CT slice | Field of view 472x472 mm | Liver | 512x512 | Slice 23 of 45 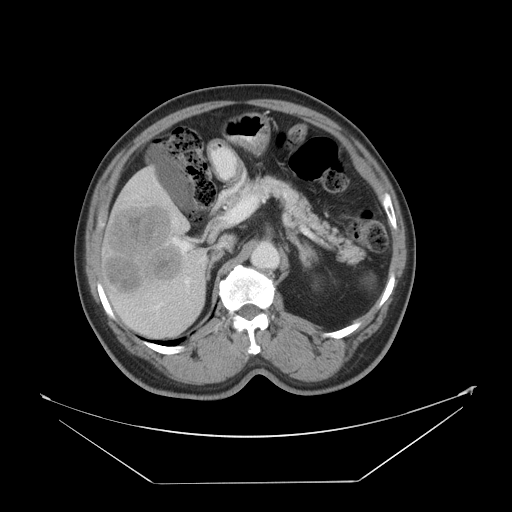

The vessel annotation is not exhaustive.
Liver tumor = box(105, 207, 182, 293).
Hepatic vessel = box(184, 270, 187, 272); box(172, 237, 190, 256); box(172, 218, 178, 226); box(199, 256, 204, 264); box(184, 275, 192, 292); box(187, 262, 189, 265); box(149, 302, 163, 310).